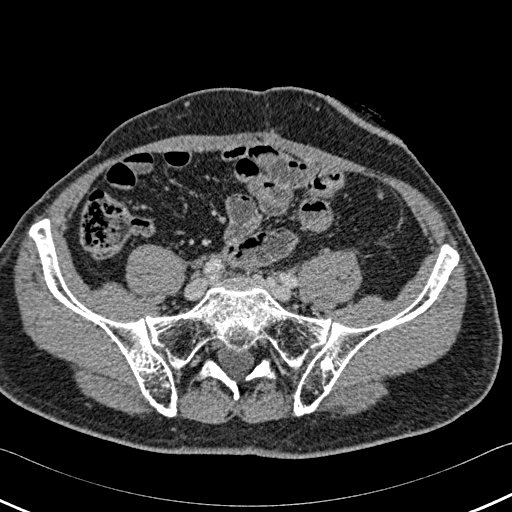
Computed tomography
Bone: bounding box (29, 219, 458, 416), (201, 361, 238, 399), (246, 360, 274, 380).